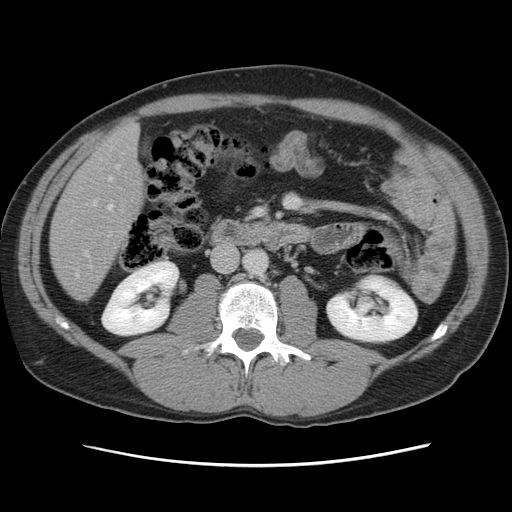

CT scan slice. Liver.
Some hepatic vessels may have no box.
- hepatic vessel: region(110, 177, 112, 181); region(76, 274, 79, 277); region(108, 205, 112, 209); region(93, 201, 97, 205); region(84, 251, 88, 256); region(109, 233, 111, 236); region(121, 210, 123, 211); region(135, 127, 136, 129)